Slice 104/121. Field of view 418x418 mm. CT. 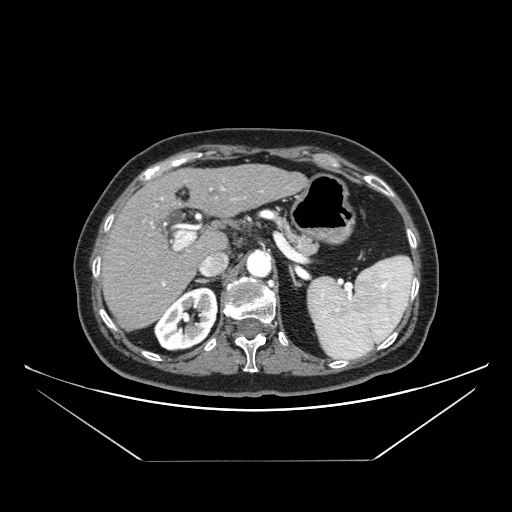

The pancreas is bounded by region(272, 213, 318, 256).